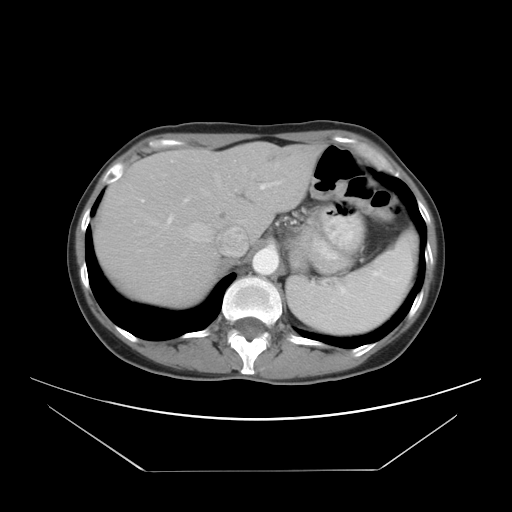

512x512. Computed tomography. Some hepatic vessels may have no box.
Findings:
• liver tumor: (left=267, top=153, right=282, bottom=163)
• hepatic vessel: (left=259, top=178, right=283, bottom=188), (left=183, top=197, right=188, bottom=201), (left=235, top=187, right=236, bottom=188), (left=165, top=214, right=173, bottom=226), (left=198, top=223, right=201, bottom=223), (left=216, top=181, right=218, bottom=183), (left=243, top=167, right=245, bottom=170), (left=137, top=198, right=143, bottom=201), (left=195, top=239, right=197, bottom=240), (left=275, top=163, right=278, bottom=167)